CT scan slice; Pelvis

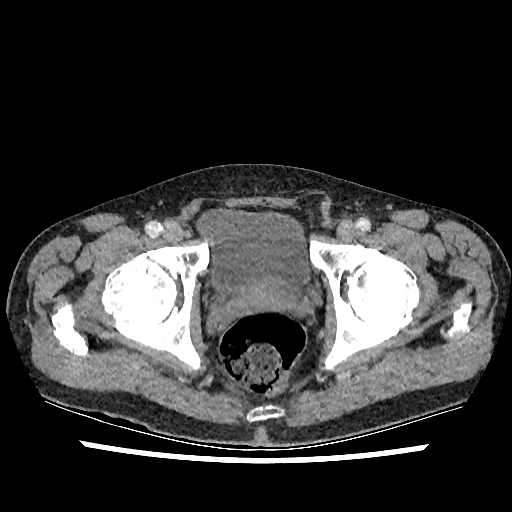
Urinary bladder at x1=198 y1=207 x2=313 y2=325.